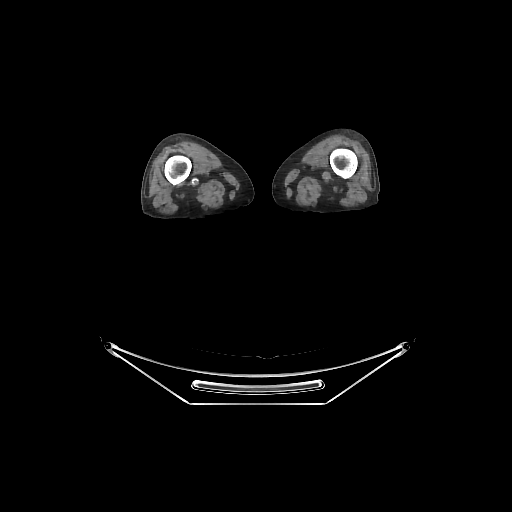 CT scan slice | Image size 512x512

2 bone regions are located at bbox=[330, 149, 357, 178]; bbox=[164, 155, 191, 184].